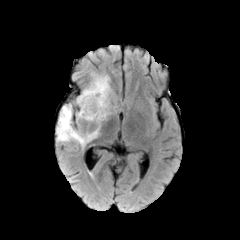
FLAIR MRI.
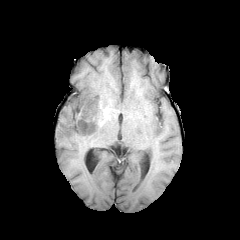
T1-weighted magnetic resonance.
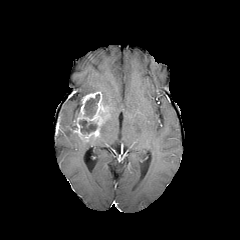
Post-contrast T1-weighted magnetic resonance.
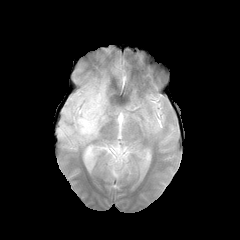
T2-weighted MRI.
240x240 px | Head
4 non-enhancing tumor core regions are located at <bbox>79, 113, 103, 133</bbox>, <bbox>84, 94, 99, 117</bbox>, <bbox>76, 93, 89, 114</bbox>, <bbox>90, 90, 104, 105</bbox>. 2 edema regions are located at <bbox>56, 97, 95, 150</bbox>, <bbox>78, 73, 113, 122</bbox>. The enhancing tumor is at <bbox>73, 92, 103, 140</bbox>.